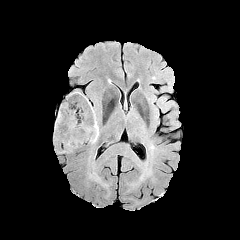
FLAIR MR image.
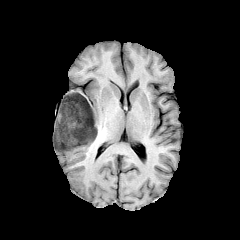
T1-weighted MR image.
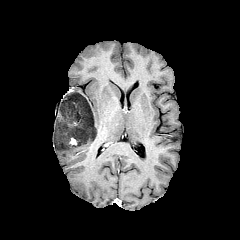
Same slice, post-contrast T1-weighted magnetic resonance.
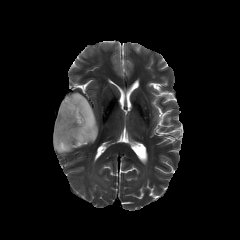
T2-weighted MR.
Brain.
Non-enhancing tumor core — 55, 94, 97, 151.
Edema — 92, 108, 98, 134.